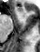

Hippocampus, Magnetic resonance
anterior_hippocampus:
  - 17,7,21,11